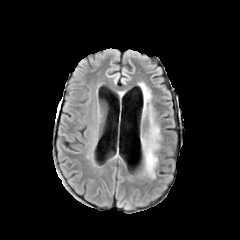
FLAIR magnetic resonance.
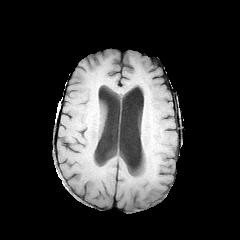
T1-weighted magnetic resonance.
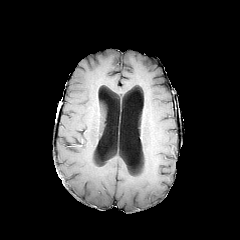
Post-contrast T1-weighted MR image.
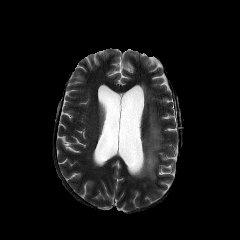
Same slice, T2-weighted MRI.
Head. 240x240 px.
edema:
  - region(140, 109, 160, 178)
  - region(141, 84, 151, 101)